CT scan slice. Abdomen. Slice index 37. Field of view 493 mm wide, 2.50 mm slice spacing. 512x512.

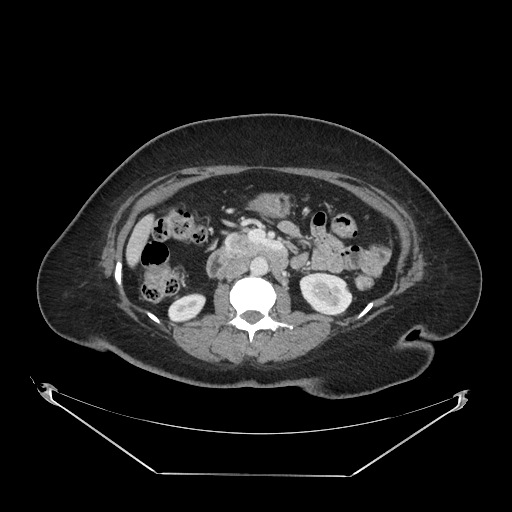 {"pancreas": ["229,236,262,255"]}